FLAIR MRI.
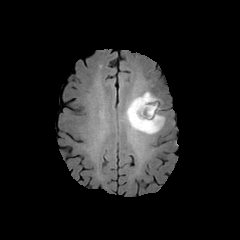
T1-weighted MR.
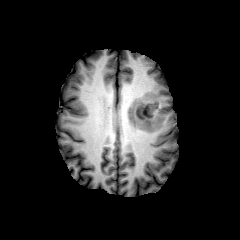
Post-contrast T1-weighted magnetic resonance.
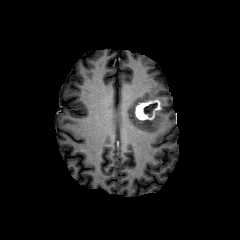
T2-weighted MRI.
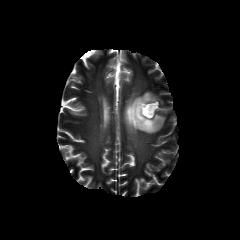
Head | 240x240 px
Findings:
• non-enhancing tumor core: box=[144, 103, 157, 114]
• edema: box=[126, 91, 164, 134]
• enhancing tumor: box=[135, 99, 161, 120]